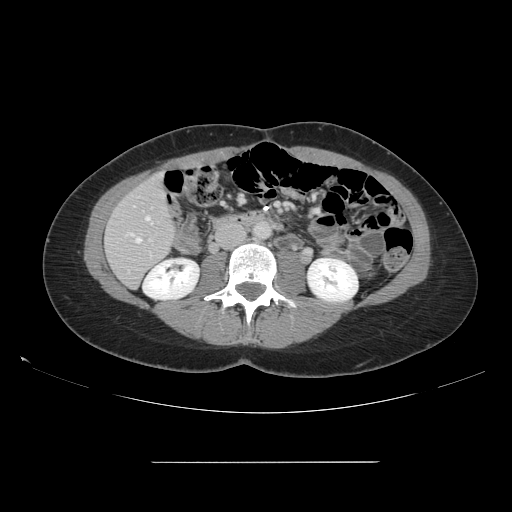 CT scan slice | 512x512 px | Abdomen
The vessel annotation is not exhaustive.
• hepatic vessel: left=149, top=240, right=151, bottom=241; left=146, top=216, right=152, bottom=224; left=125, top=233, right=133, bottom=236; left=135, top=236, right=141, bottom=242